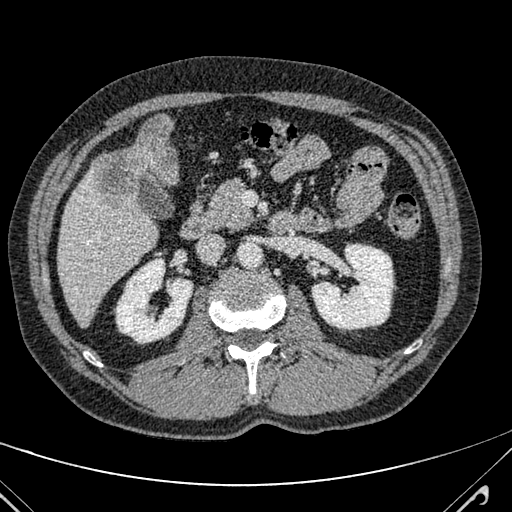

CT slice. Abdomen. 512x512.
Annotated regions:
* liver: 58:162:155:325
* liver lesion: 95:115:178:203